CT image; Field of view 474x474 mm 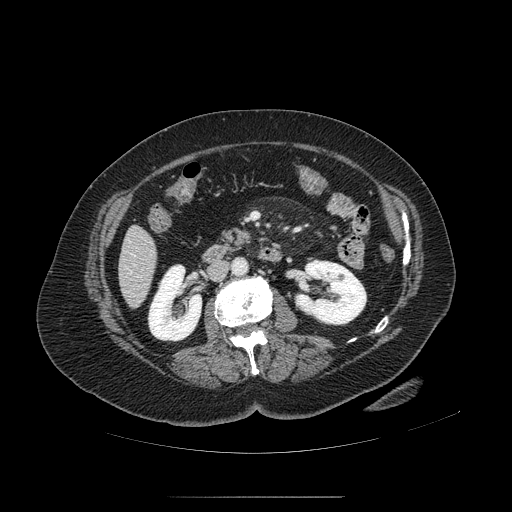
<segmentation>
  <pancreas>rect(220, 227, 253, 245)</pancreas>
</segmentation>